Slice 46/155. Brain.
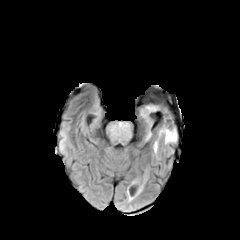
FLAIR MR image.
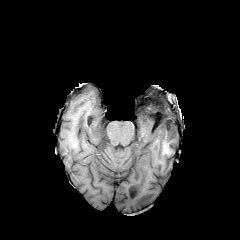
T1-weighted MRI of the same slice.
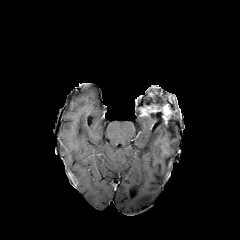
Post-contrast T1-weighted MRI.
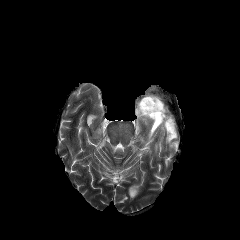
T2-weighted MR.
The non-enhancing tumor core appears at (160, 114, 171, 128). The enhancing tumor lies within (139, 104, 170, 124). 2 edema regions are bounded by (152, 126, 177, 158), (144, 118, 152, 141).